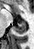
MRI slice
Annotated regions:
* posterior hippocampus: rect(13, 22, 25, 34)